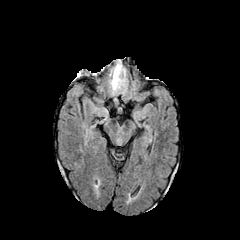
FLAIR MR image.
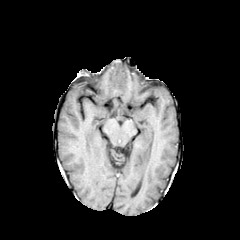
T1-weighted MR.
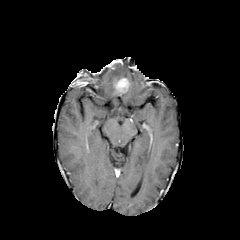
Post-contrast T1-weighted MRI.
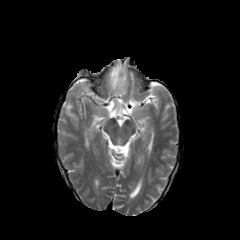
T2-weighted MR of the same slice.
Head
Edema — 104, 62, 126, 94.
Enhancing tumor — 114, 78, 127, 91.